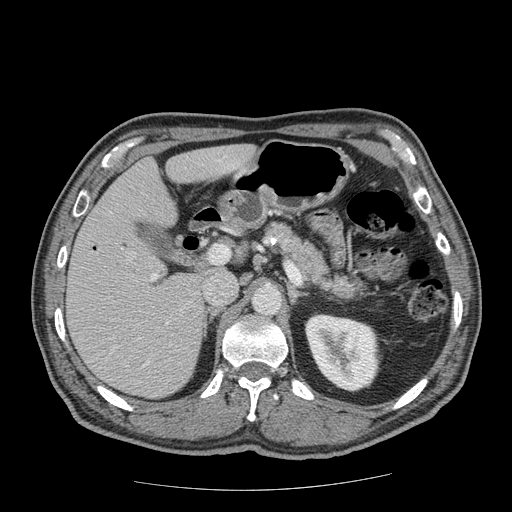 Abdomen | CT image | Image size 512x512

<segmentation>
  <pancreas>box=[262, 220, 374, 308]</pancreas>
</segmentation>